512x512 px. CT. Lower abdomen.
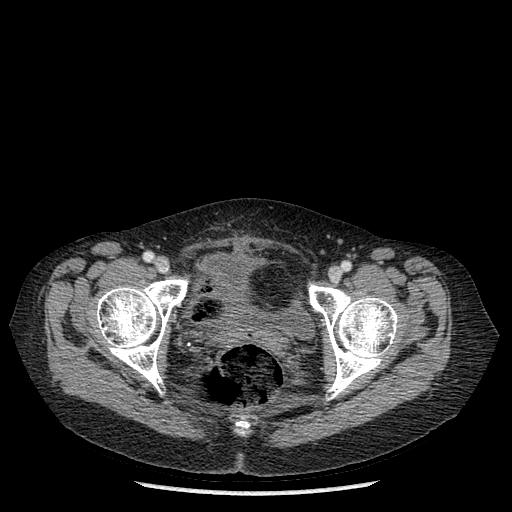 {"bone": ["<box>93,277,188,392</box>", "<box>308,284,399,399</box>", "<box>236,421,249,428</box>"], "urinary_bladder": ["<box>192,251,300,344</box>"]}